Image size 512x512. CT image. 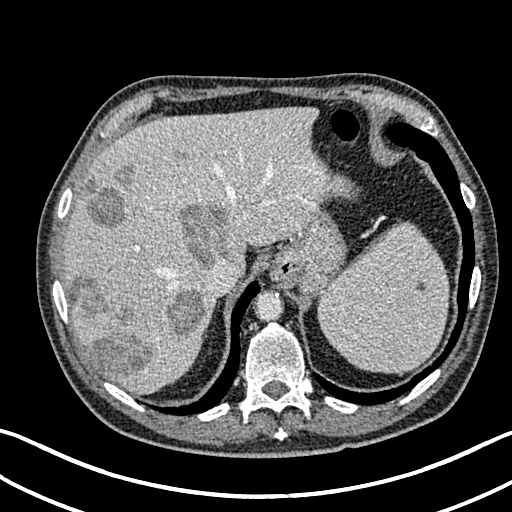

<segmentation>
  <liver>x1=64 y1=108 x2=348 y2=392</liver>
  <hepatic_lesion>x1=85 y1=180 x2=96 y2=193, x1=85 y1=333 x2=151 y2=379, x1=173 y1=150 x2=184 y2=166, x1=69 y1=277 x2=132 y2=325, x1=86 y1=186 x2=124 y2=228, x1=179 y1=203 x2=234 y2=267, x1=167 y1=288 x2=204 y2=336, x1=116 y1=164 x2=135 y2=185</hepatic_lesion>
</segmentation>